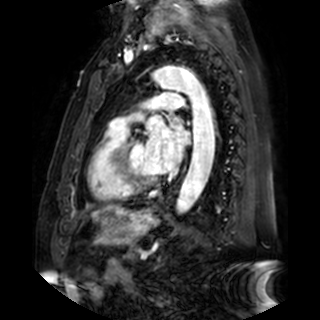 MRI
{"left_atrium": ["box=[145, 117, 190, 173]"]}